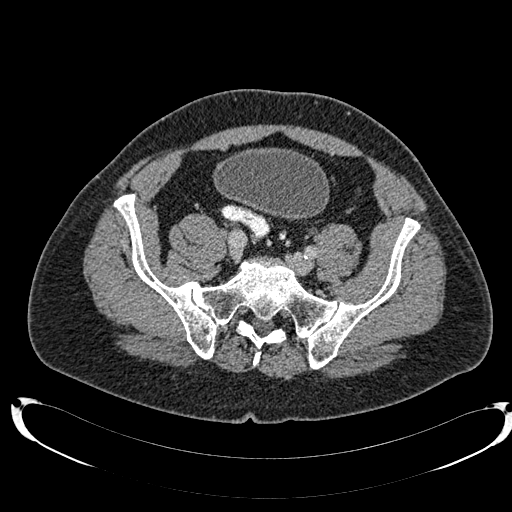

Lower abdomen. CT slice.
<segmentation>
  <urinary_bladder>216 148 329 217</urinary_bladder>
</segmentation>